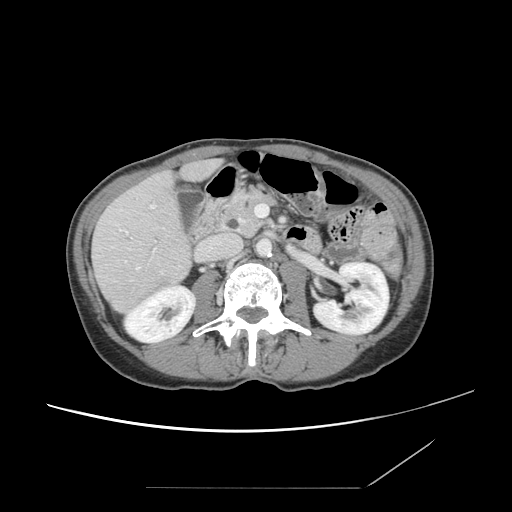

512x512, CT, Abdomen
Annotated regions:
• pancreas: box(217, 183, 278, 236)